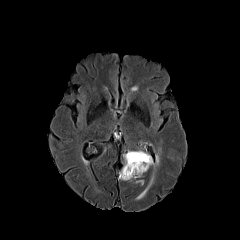
FLAIR MR image.
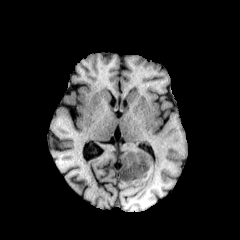
T1-weighted magnetic resonance.
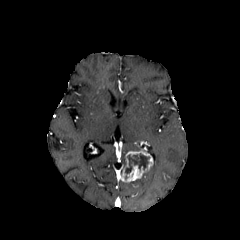
Same slice, post-contrast T1-weighted MR.
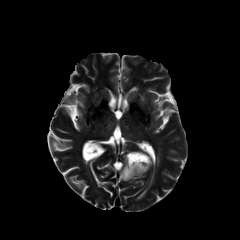
T2-weighted MR image of the same slice.
240x240 px
<segmentation>
  <edema>left=137, top=174, right=153, bottom=198</edema>
  <non-enhancing_tumor_core>left=125, top=153, right=150, bottom=174</non-enhancing_tumor_core>
  <enhancing_tumor>left=119, top=149, right=153, bottom=182</enhancing_tumor>
</segmentation>